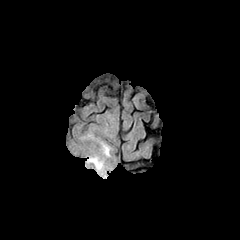
FLAIR magnetic resonance.
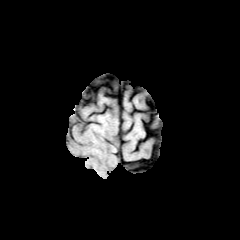
T1-weighted MRI.
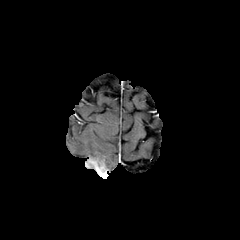
Post-contrast T1-weighted MR image.
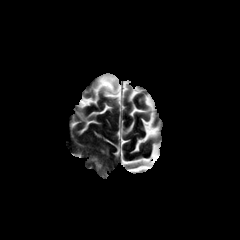
T2-weighted MR image of the same slice.
Head
The enhancing tumor is located at <box>87,152,106,178</box>. The edema lies within <box>82,132,113,170</box>.